512x512 | CT | Abdomen 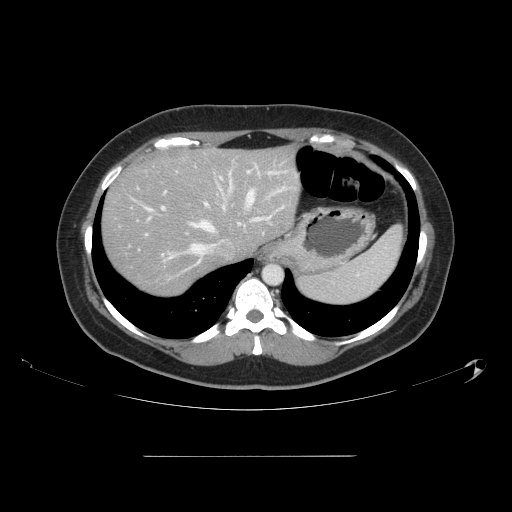

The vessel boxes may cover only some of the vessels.
[15/18] hepatic vessel: region(222, 203, 225, 207); region(252, 218, 261, 220); region(189, 244, 202, 254); region(170, 256, 174, 257); region(268, 171, 273, 173); region(229, 171, 230, 179); region(257, 172, 259, 174); region(247, 189, 254, 204); region(266, 217, 269, 220); region(161, 254, 167, 261); region(148, 208, 152, 212); region(190, 220, 213, 231); region(247, 170, 250, 173); region(238, 223, 244, 226); region(204, 202, 207, 205)